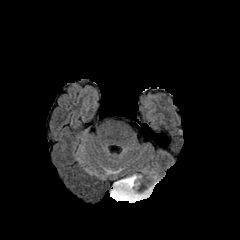
FLAIR MR image.
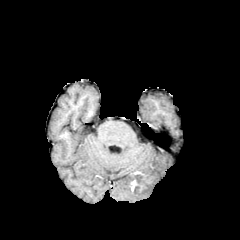
Same slice, T1-weighted MR.
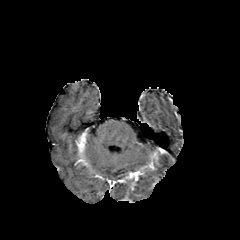
Post-contrast T1-weighted magnetic resonance of the same slice.
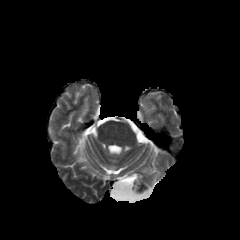
T2-weighted magnetic resonance.
Head.
enhancing tumor: bbox=[115, 173, 138, 183] | edema: bbox=[110, 173, 151, 202] | non-enhancing tumor core: bbox=[115, 171, 139, 181]; bbox=[123, 180, 139, 200]